FLAIR MR.
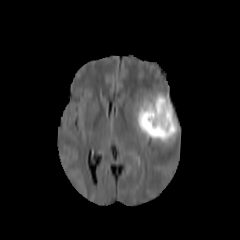
T1-weighted MR image.
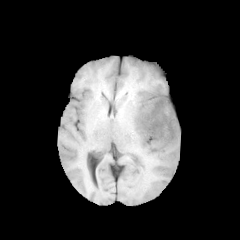
Post-contrast T1-weighted MR image.
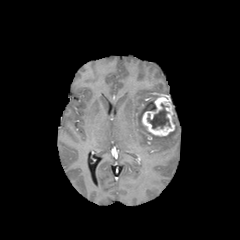
T2-weighted magnetic resonance.
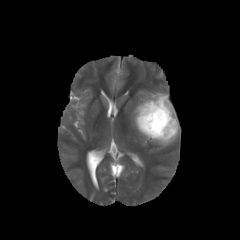
Segmented structures:
- enhancing tumor: (141,95,175,136)
- edema: (128,95,179,145)
- non-enhancing tumor core: (143,100,156,113), (147,104,168,128)